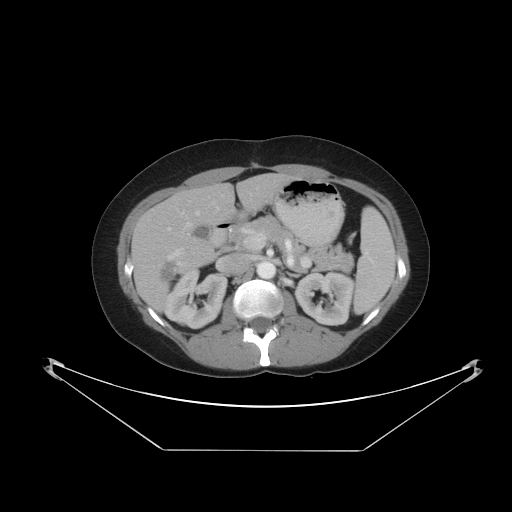

Computed tomography. Liver. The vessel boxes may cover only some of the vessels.
The liver tumor appears at [x1=161, y1=261, x2=181, y2=283]. 6 hepatic vessel regions are bounded by [x1=177, y1=210, x2=191, y2=231], [x1=178, y1=262, x2=184, y2=265], [x1=196, y1=211, x2=199, y2=214], [x1=168, y1=228, x2=170, y2=230], [x1=167, y1=248, x2=183, y2=259], [x1=211, y1=201, x2=219, y2=209].